CT slice; Liver; 512x512

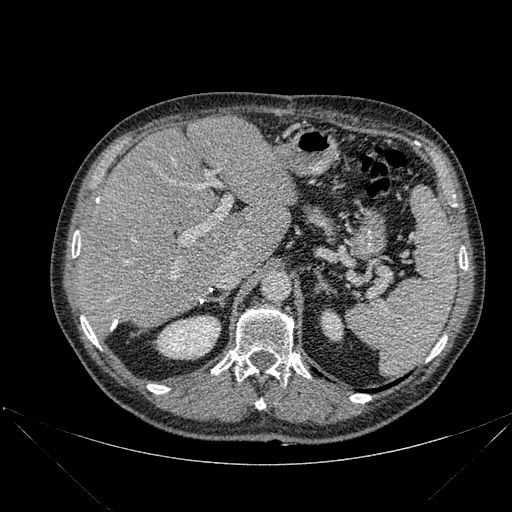

Liver: box(76, 116, 295, 338).
Kidney: box(157, 316, 220, 358); box(322, 312, 342, 339).
Bone: box(147, 384, 169, 394); box(427, 335, 447, 360); box(80, 316, 98, 346); box(459, 254, 467, 269); box(350, 394, 370, 403); box(255, 398, 265, 409); box(72, 234, 80, 257); box(211, 309, 310, 383).
Lung: box(371, 380, 399, 391).